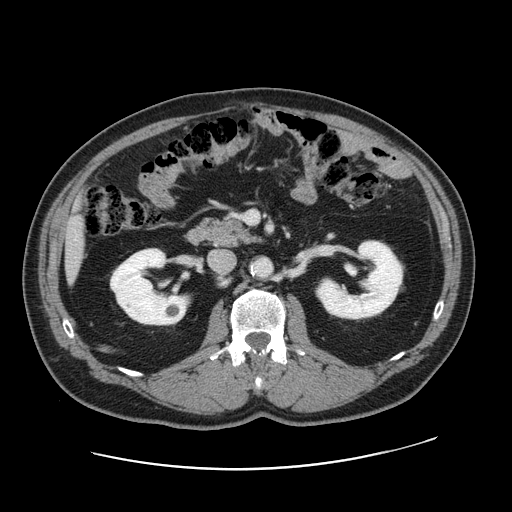
512x512 px, CT image, Abdomen
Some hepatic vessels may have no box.
<segmentation>
  <hepatic_vessel>region(68, 270, 73, 277); region(73, 216, 79, 220)</hepatic_vessel>
</segmentation>